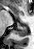 Medial temporal lobe, Magnetic resonance, 34x49
The posterior hippocampus lies within box(16, 26, 27, 36).